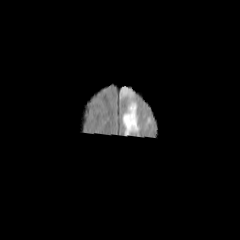
FLAIR magnetic resonance.
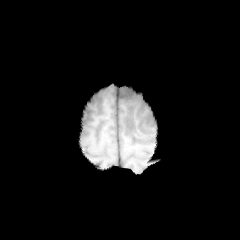
T1-weighted MRI of the same slice.
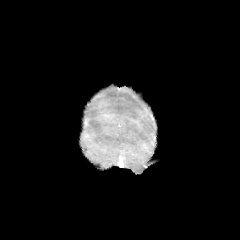
Post-contrast T1-weighted MRI.
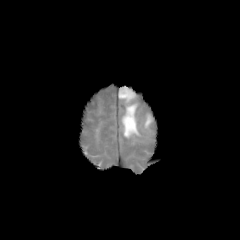
T2-weighted MRI of the same slice.
Head
edema: 121 103 142 138, 118 86 136 101, 145 114 152 125